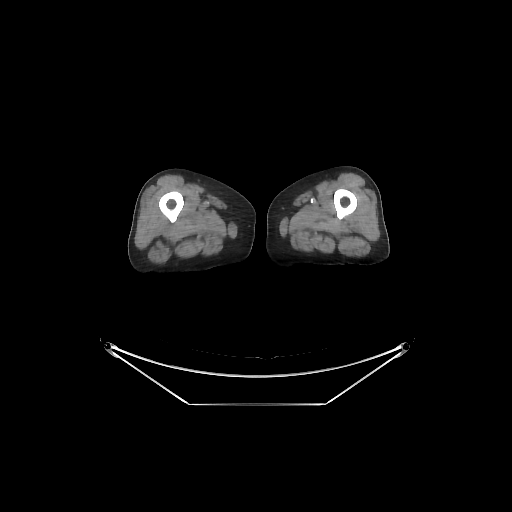

CT slice
Bone — box(334, 189, 356, 219); box(159, 191, 183, 222).